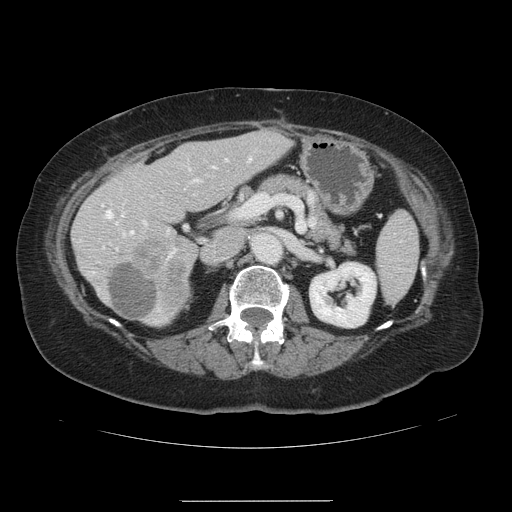 Liver | Computed tomography
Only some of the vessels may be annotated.
The liver tumor is located at (x1=109, y1=240, x2=188, y2=319). 11 hepatic vessel regions appear at (x1=225, y1=159, x2=227, y2=160), (x1=212, y1=166, x2=215, y2=167), (x1=115, y1=247, x2=117, y2=249), (x1=105, y1=210, x2=111, y2=217), (x1=130, y1=230, x2=132, y2=232), (x1=167, y1=248, x2=175, y2=257), (x1=188, y1=167, x2=190, y2=169), (x1=248, y1=156, x2=250, y2=160), (x1=143, y1=221, x2=146, y2=225), (x1=193, y1=179, x2=198, y2=181), (x1=123, y1=232, x2=124, y2=234).